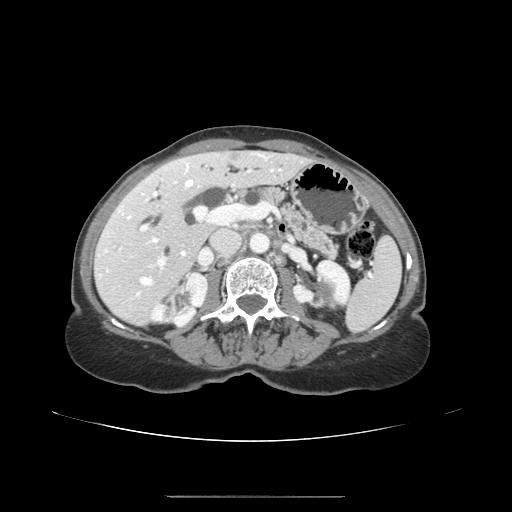
Image size 512x512 | CT scan slice
The pancreas is located at bbox(241, 187, 337, 259).